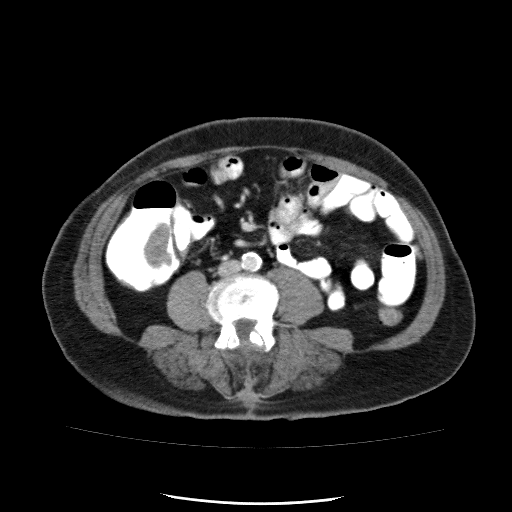 CT image.
Colon tumor at (143,223,170,268).